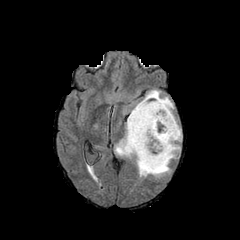
FLAIR MR.
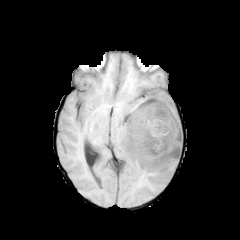
T1-weighted magnetic resonance.
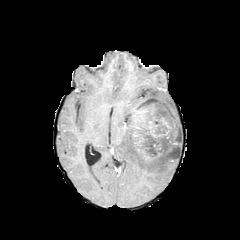
Same slice, post-contrast T1-weighted MRI.
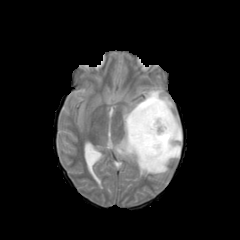
T2-weighted magnetic resonance.
Image size 240x240.
Findings:
- enhancing tumor: x1=132 y1=108 x2=153 y2=133, x1=161 y1=118 x2=171 y2=128, x1=132 y1=131 x2=139 y2=143
- edema: x1=114 y1=88 x2=182 y2=178
- non-enhancing tumor core: x1=127 y1=96 x2=179 y2=161